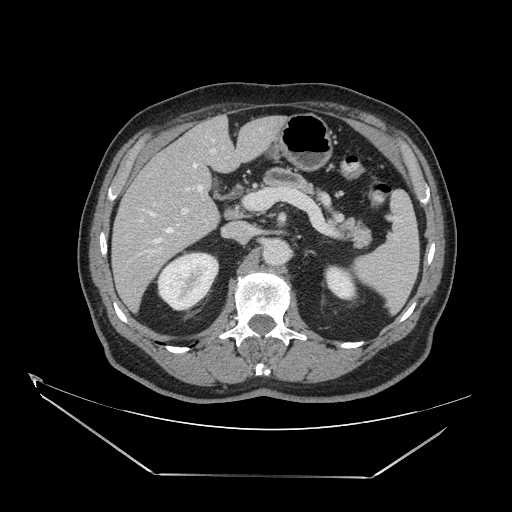

512x512; CT
Pancreas: bbox(265, 168, 312, 192); bbox(344, 219, 371, 247).